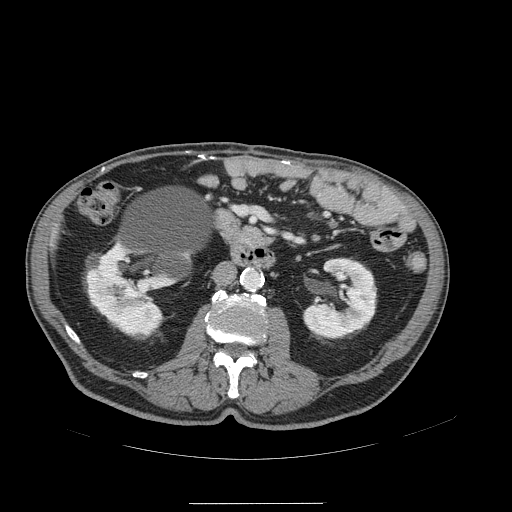

CT.

Pancreas: bounding box left=236, top=223, right=277, bottom=249.